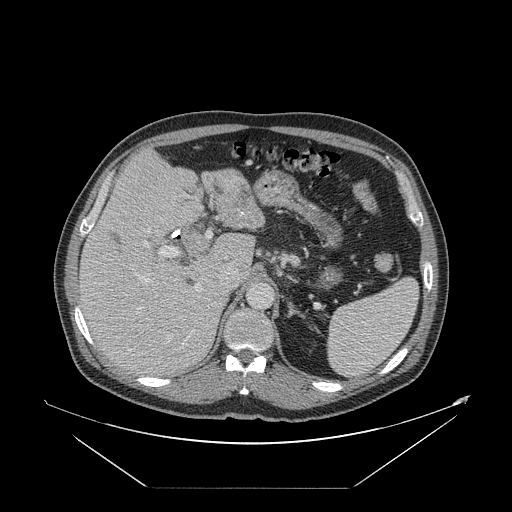

Abdomen | CT slice
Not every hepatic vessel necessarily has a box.
<segmentation partial="true">
  <hepatic_vessel shown="15" total="17">[x1=135, y1=273, x2=149, y2=282], [x1=188, y1=330, x2=193, y2=337], [x1=180, y1=338, x2=187, y2=350], [x1=195, y1=284, x2=202, y2=290], [x1=195, y1=198, x2=201, y2=210], [x1=144, y1=243, x2=148, y2=246], [x1=158, y1=245, x2=178, y2=257], [x1=136, y1=308, x2=141, y2=312], [x1=205, y1=230, x2=211, y2=238], [x1=217, y1=262, x2=239, y2=291], [x1=224, y1=253, x2=236, y2=258], [x1=166, y1=336, x2=170, y2=341], [x1=170, y1=230, x2=179, y2=239], [x1=242, y1=256, x2=248, y2=260], [x1=211, y1=195, x2=212, y2=202]</hepatic_vessel>
</segmentation>